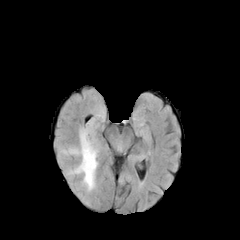
FLAIR MR.
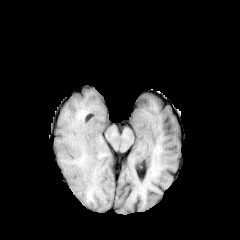
Same slice, T1-weighted MR image.
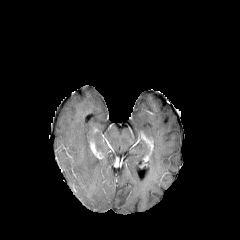
Post-contrast T1-weighted MRI.
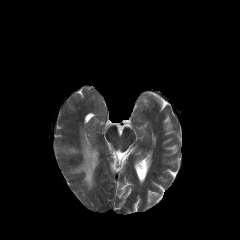
T2-weighted MRI.
Edema — region(74, 132, 97, 189).